Image size 512x512; Computed tomography
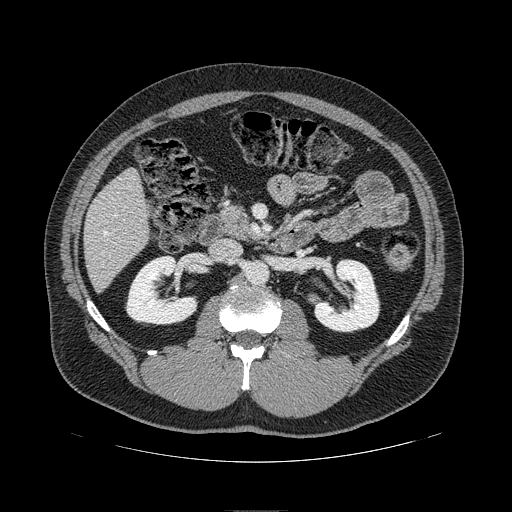
pancreas:
  - [x1=225, y1=207, x2=252, y2=239]